Slice 70 of 155
FLAIR MRI.
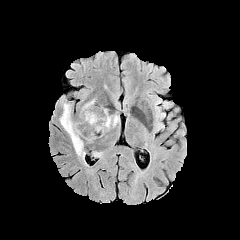
T1-weighted MR image.
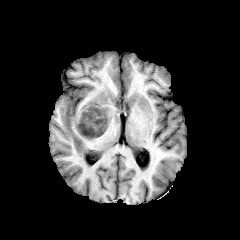
Post-contrast T1-weighted MR image.
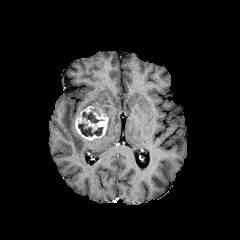
T2-weighted magnetic resonance.
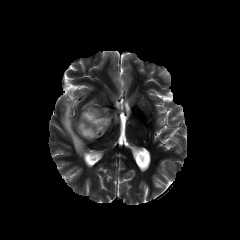
Findings:
- non-enhancing tumor core: <box>82,111,98,122</box>, <box>78,124,92,136</box>, <box>93,127,103,135</box>
- edema: <box>82,99,95,109</box>, <box>60,100,85,158</box>, <box>103,108,120,129</box>
- enhancing tumor: <box>75,106,108,140</box>